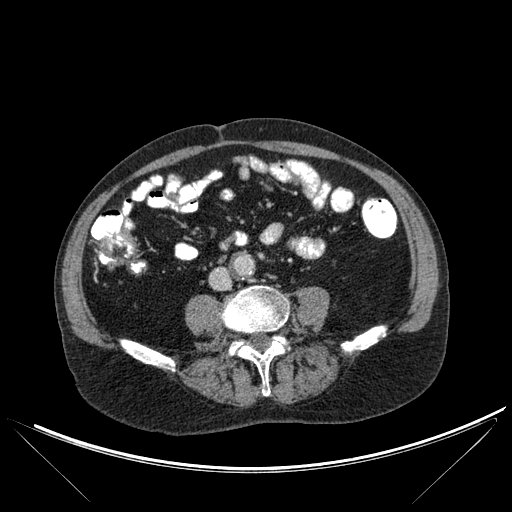 CT slice
{
  "bone": [
    "x1=228 y1=336 x2=286 y2=395",
    "x1=342 y1=326 x2=385 y2=351",
    "x1=222 y1=286 x2=289 y2=332",
    "x1=121 y1=340 x2=174 y2=369"
  ]
}